Brain
FLAIR MRI.
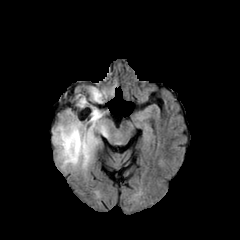
T1-weighted MR image.
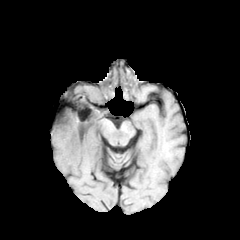
Post-contrast T1-weighted MRI.
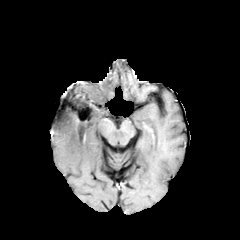
T2-weighted MR.
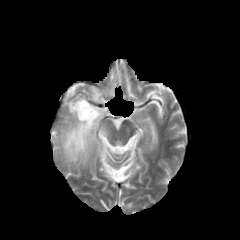
{"edema": ["bbox=[52, 87, 113, 171]"]}